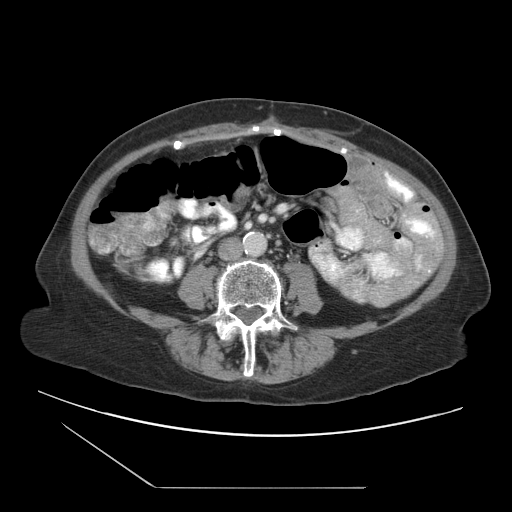
Computed tomography
Colon tumor: bounding box (143,199,176,230).